Slice 120/155, Head, 240x240
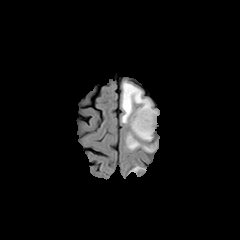
FLAIR MR.
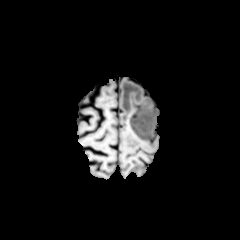
T1-weighted magnetic resonance.
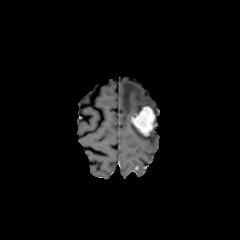
Same slice, post-contrast T1-weighted MRI.
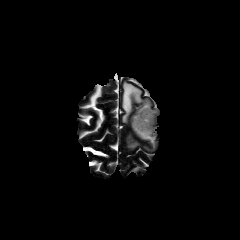
Same slice, T2-weighted MR image.
3 edema regions appear at {"x1": 126, "y1": 135, "x2": 139, "y2": 149}, {"x1": 121, "y1": 81, "x2": 151, "y2": 123}, {"x1": 131, "y1": 124, "x2": 152, "y2": 140}. The enhancing tumor appears at {"x1": 130, "y1": 106, "x2": 156, "y2": 136}.